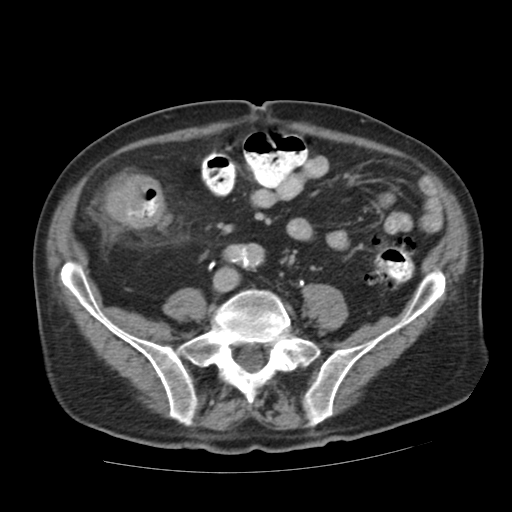
Computed tomography
The colon tumor is located at x1=108, y1=175, x2=164, y2=226.